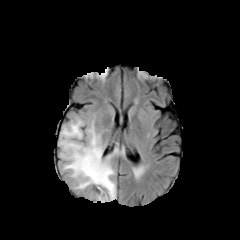
FLAIR MR.
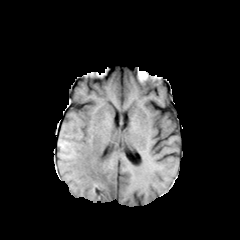
T1-weighted MR.
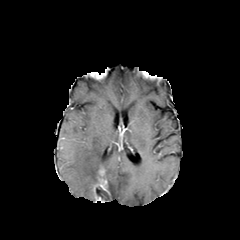
Post-contrast T1-weighted MRI of the same slice.
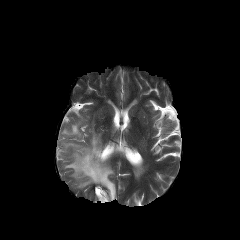
T2-weighted MRI of the same slice.
Brain
Non-enhancing tumor core = bbox(96, 173, 108, 201).
Edema = bbox(58, 120, 119, 201).
Enhancing tumor = bbox(98, 170, 107, 189).